Slice 78/155.
FLAIR MRI.
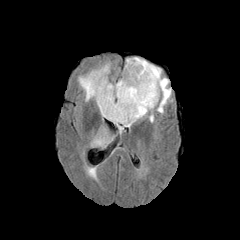
T1-weighted MR.
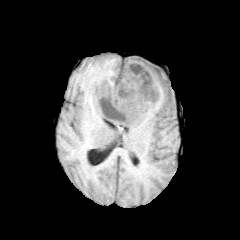
Post-contrast T1-weighted MR.
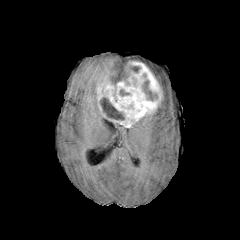
T2-weighted magnetic resonance.
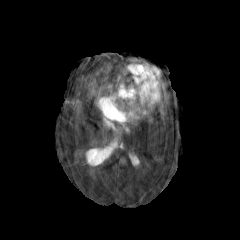
{
  "enhancing_tumor": [
    "(95, 61, 163, 127)"
  ],
  "non-enhancing_tumor_core": [
    "(119, 89, 130, 96)",
    "(102, 98, 123, 119)",
    "(142, 81, 157, 100)",
    "(129, 65, 140, 73)"
  ],
  "edema": [
    "(116, 124, 125, 134)",
    "(93, 124, 113, 146)",
    "(121, 57, 172, 115)",
    "(78, 63, 111, 106)"
  ]
}